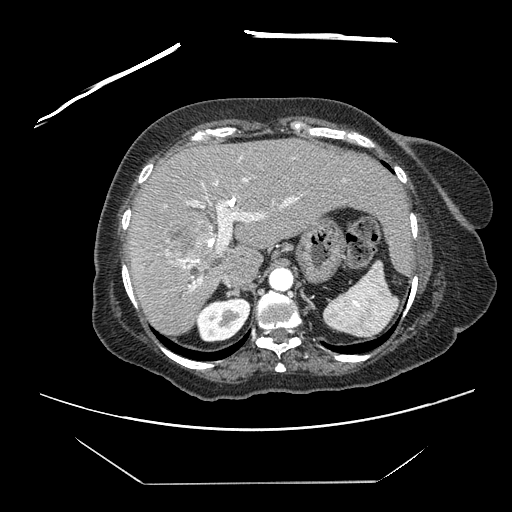
CT slice; Liver
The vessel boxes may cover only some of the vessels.
liver tumor: {"x1": 167, "y1": 215, "x2": 216, "y2": 262} | hepatic vessel: {"x1": 243, "y1": 178, "x2": 247, "y2": 181}, {"x1": 186, "y1": 200, "x2": 203, "y2": 207}, {"x1": 214, "y1": 181, "x2": 217, "y2": 185}, {"x1": 181, "y1": 259, "x2": 199, "y2": 268}, {"x1": 205, "y1": 197, "x2": 207, "y2": 199}, {"x1": 197, "y1": 277, "x2": 201, "y2": 283}, {"x1": 280, "y1": 197, "x2": 297, "y2": 206}, {"x1": 217, "y1": 201, "x2": 264, "y2": 252}